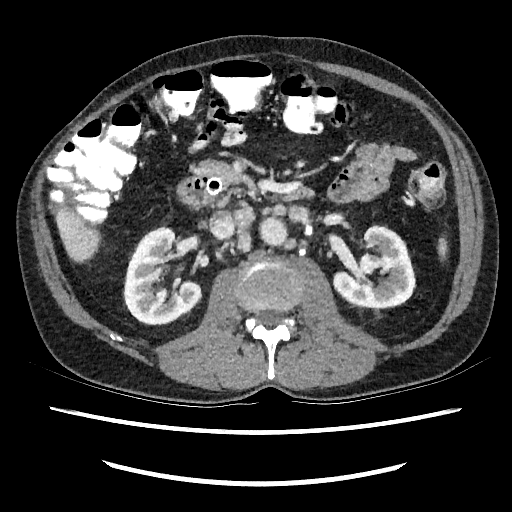 CT scan slice
Kidney = [125, 228, 200, 323], [334, 227, 414, 307].
Liver = [57, 208, 98, 260].